Slice 38/155 | Brain
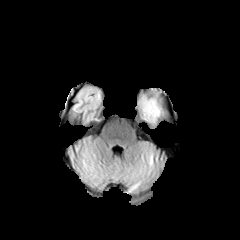
FLAIR MR image.
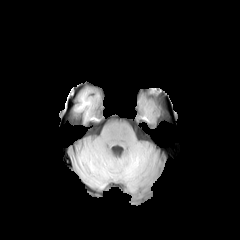
T1-weighted MRI.
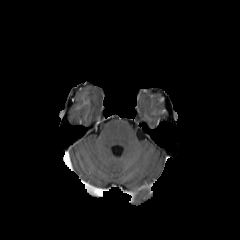
Post-contrast T1-weighted magnetic resonance.
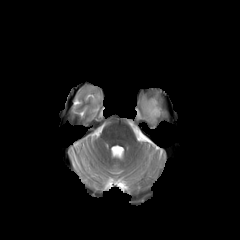
Same slice, T2-weighted MR.
<segmentation>
  <edema>box(138, 95, 155, 123)</edema>
  <non-enhancing_tumor_core>box(149, 95, 166, 121)</non-enhancing_tumor_core>
</segmentation>